Image size 512x512 | Computed tomography | Image width 410 mm 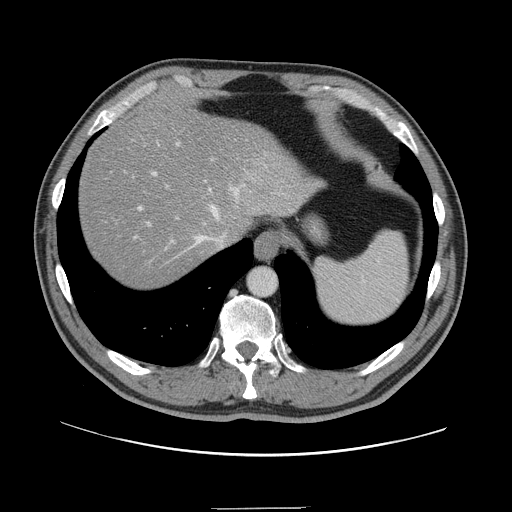
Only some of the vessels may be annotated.
Hepatic vessel: bounding box l=209, t=189, r=211, b=191; l=171, t=240, r=174, b=243; l=147, t=223, r=150, b=225; l=139, t=207, r=142, b=210; l=232, t=188, r=238, b=201; l=134, t=237, r=136, b=238; l=212, t=158, r=214, b=159; l=195, t=236, r=211, b=244; l=153, t=172, r=156, b=175; l=211, t=207, r=219, b=217; l=220, t=236, r=224, b=242; l=177, t=142, r=179, b=145.